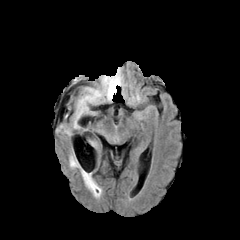
FLAIR MR image.
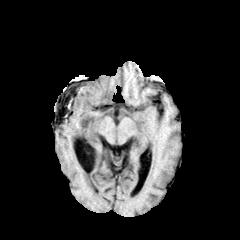
T1-weighted MRI of the same slice.
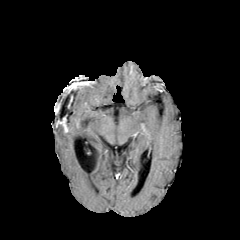
Same slice, post-contrast T1-weighted magnetic resonance.
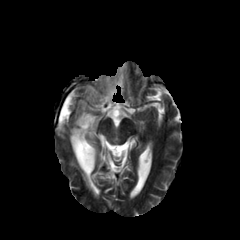
Same slice, T2-weighted magnetic resonance.
2 edema regions appear at bbox=[72, 72, 123, 128]; bbox=[69, 152, 101, 197].